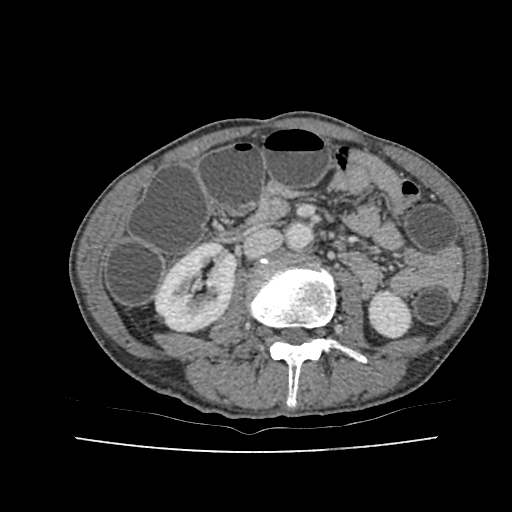

CT slice, Abdomen, 512x512 px

<segmentation>
  <kidney>(x1=370, y1=292, x2=409, y2=336), (x1=156, y1=243, x2=235, y2=330)</kidney>
</segmentation>